CT scan slice 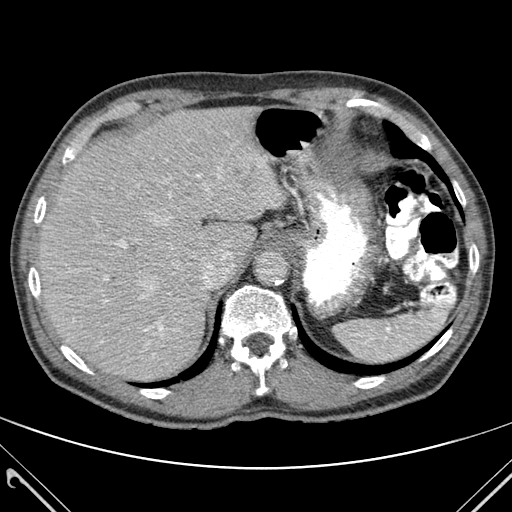
The liver appears at l=40, t=107, r=281, b=381. 3 lung regions are located at l=294, t=310, r=431, b=374; l=384, t=122, r=453, b=197; l=151, t=313, r=218, b=385. 11 bone regions appear at l=222, t=286, r=296, b=394; l=29, t=268, r=39, b=296; l=63, t=149, r=73, b=162; l=355, t=377, r=383, b=388; l=421, t=330, r=451, b=360; l=34, t=197, r=45, b=223; l=454, t=182, r=465, b=204; l=141, t=389, r=169, b=398; l=414, t=131, r=429, b=149; l=61, t=346, r=92, b=373; l=470, t=245, r=478, b=271.